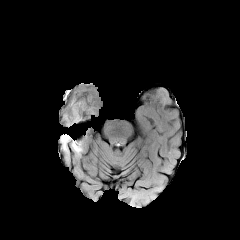
FLAIR MRI.
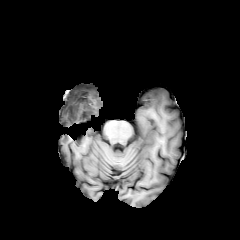
Same slice, T1-weighted MR.
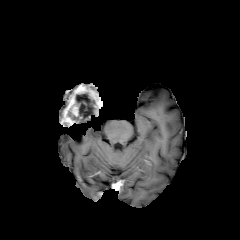
Post-contrast T1-weighted MR of the same slice.
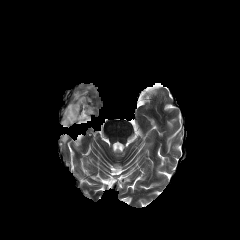
Same slice, T2-weighted MRI.
240x240
Enhancing tumor: bounding box <box>62,102,81,125</box>.
Non-enhancing tumor core: bounding box <box>68,88,99,116</box>.
Edema: bounding box <box>60,134,71,148</box>, <box>72,140,81,151</box>, <box>76,92,93,121</box>.